MRI slice, Hippocampus, 34x51 px 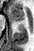

Anterior hippocampus — rect(9, 7, 24, 21).